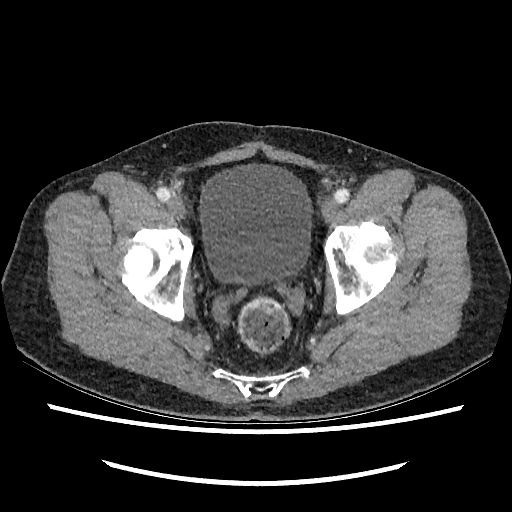
Computed tomography; Lower abdomen
Urinary bladder at l=197, t=163, r=313, b=292.